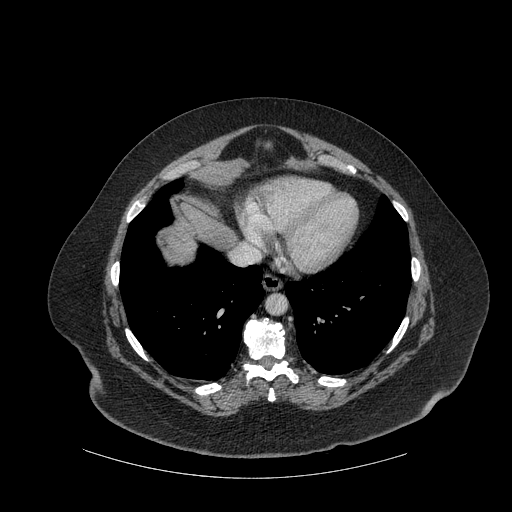
Computed tomography

<segmentation>
  <lung>285 195 410 374, 119 179 263 379</lung>
  <liver>167 204 237 262</liver>
  <bone>125 329 147 359, 244 361 297 382, 244 320 284 359, 127 201 144 221, 394 202 407 220, 411 258 420 280, 268 388 275 400, 111 262 119 285, 195 383 220 394, 387 317 408 352, 318 376 345 386</bone>
</segmentation>